Image width 240 mm. Slice 78/155. Head.
FLAIR MRI.
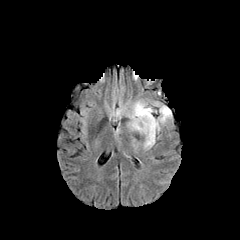
T1-weighted MR.
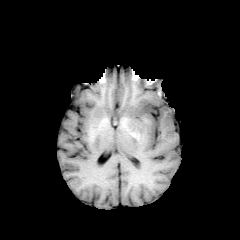
Post-contrast T1-weighted magnetic resonance.
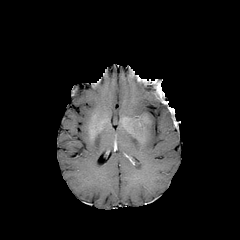
T2-weighted MR image.
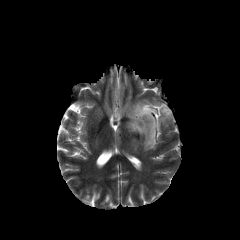
<segmentation>
  <edema>124,98,172,151</edema>
</segmentation>